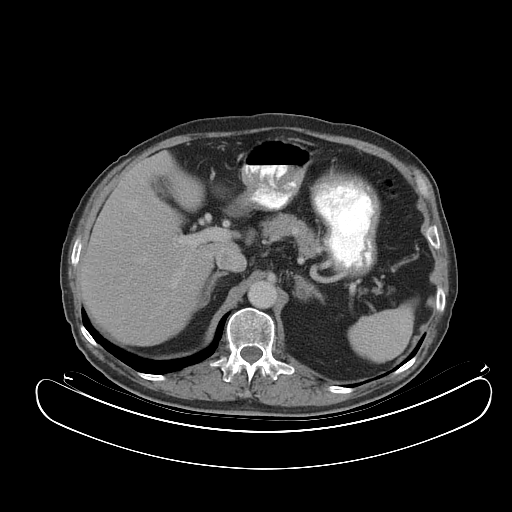

Abdomen, Computed tomography

Spleen: bounding box bbox(351, 303, 413, 360).